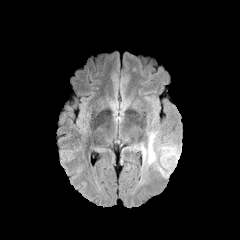
FLAIR MRI.
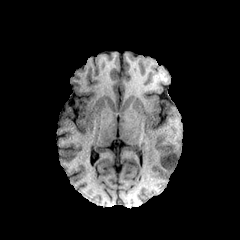
T1-weighted MRI.
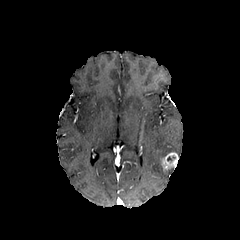
Same slice, post-contrast T1-weighted MR.
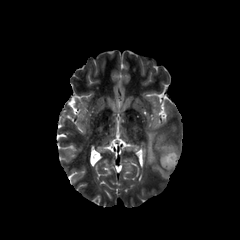
Same slice, T2-weighted MR.
Head; 240x240
The enhancing tumor lies within [160,152,178,171]. 3 edema regions are bounded by [142,132,157,168], [160,146,176,157], [157,167,172,178].